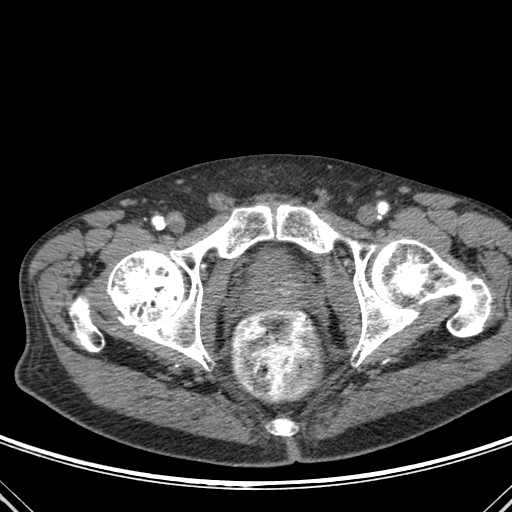 Computed tomography.
• bone: left=69, top=204, right=491, bottom=369; left=272, top=419, right=294, bottom=436